CT image; Image size 512x512 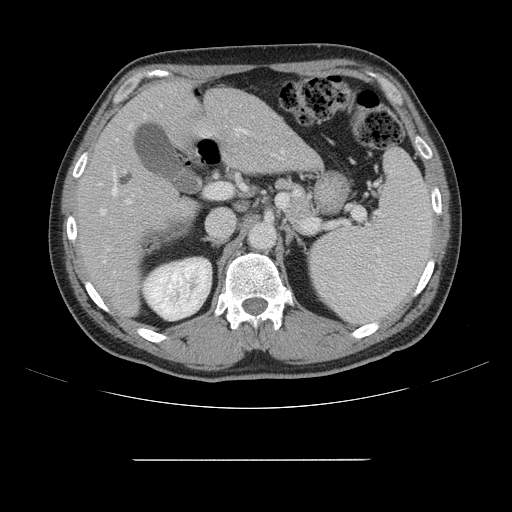 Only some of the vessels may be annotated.
Liver tumor — <box>118,169,133,185</box>.
Hepatic vessel — <box>100,209,105,213</box>, <box>129,124,132,129</box>, <box>107,248,109,250</box>, <box>281,150,284,153</box>, <box>234,128,247,133</box>, <box>103,257,105,262</box>, <box>126,199,131,203</box>, <box>111,217,111,222</box>, <box>272,154,275,155</box>, <box>112,167,117,195</box>, <box>99,183,102,184</box>.